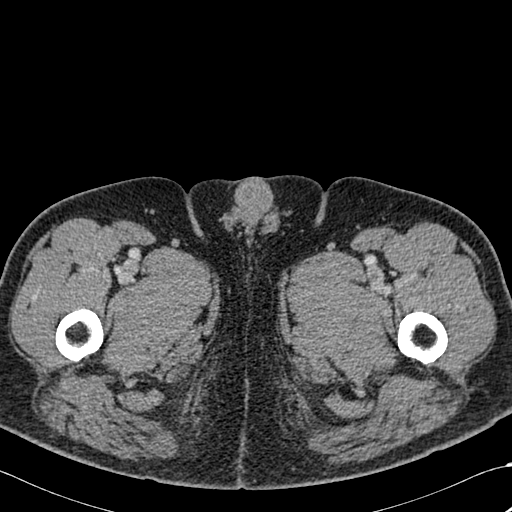
CT slice
Annotated regions:
• bone: x1=398, y1=312, x2=447, y2=364; x1=56, y1=309, x2=102, y2=361